CT image

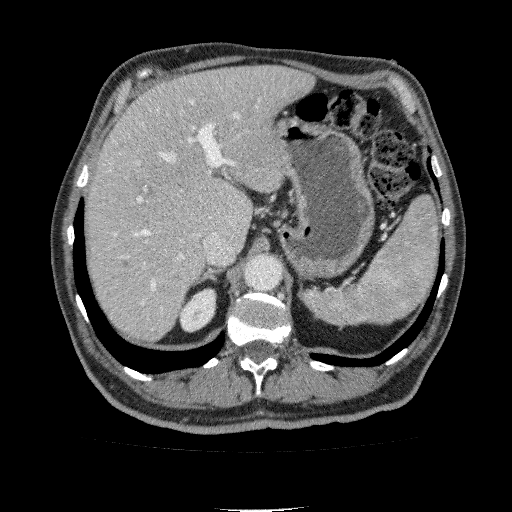
liver:
  - left=88, top=66, right=316, bottom=342
kidney:
  - left=180, top=290, right=214, bottom=331